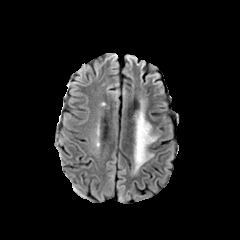
FLAIR MR image.
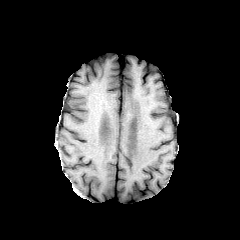
T1-weighted MR image.
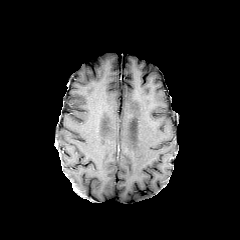
Post-contrast T1-weighted magnetic resonance.
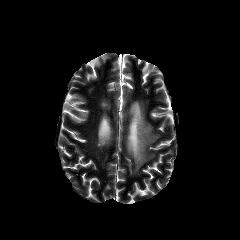
T2-weighted MR of the same slice.
Findings:
• edema: [x1=132, y1=102, x2=157, y2=172]